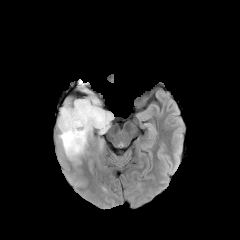
FLAIR MR.
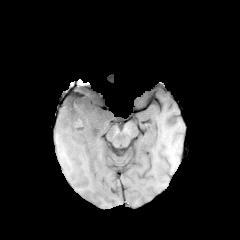
T1-weighted MR image.
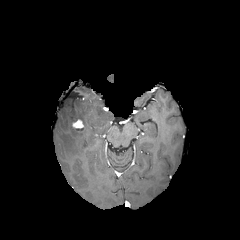
Same slice, post-contrast T1-weighted MR.
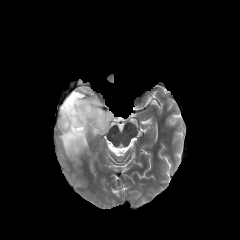
T2-weighted MRI of the same slice.
Head. Image size 240x240.
Edema — {"x1": 71, "y1": 88, "x2": 90, "y2": 99}, {"x1": 58, "y1": 98, "x2": 113, "y2": 160}.
Enhancing tumor — {"x1": 72, "y1": 119, "x2": 83, "y2": 128}.
Non-enhancing tumor core — {"x1": 65, "y1": 92, "x2": 98, "y2": 131}.